Field of view 386x386 mm, CT image, 512x512 px, Slice index 46 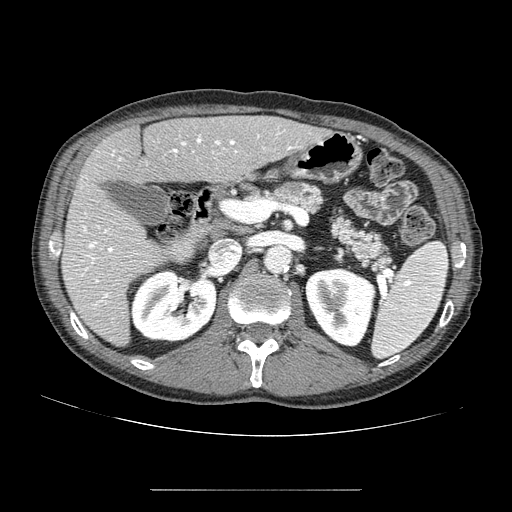

The pancreatic tumor lies within (left=282, top=183, right=301, bottom=195). 2 pancreas regions appear at (left=329, top=211, right=388, bottom=270), (left=252, top=183, right=323, bottom=212).